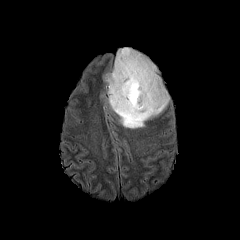
FLAIR magnetic resonance.
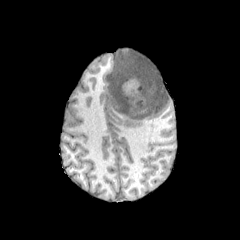
T1-weighted magnetic resonance of the same slice.
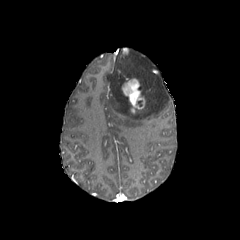
Post-contrast T1-weighted MR image.
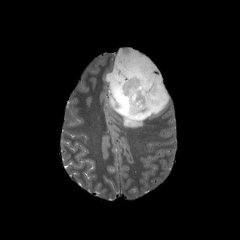
Same slice, T2-weighted MR.
Non-enhancing tumor core: box(138, 77, 145, 89).
Enhancing tumor: box(121, 76, 146, 113).
Edema: box(109, 51, 170, 128).